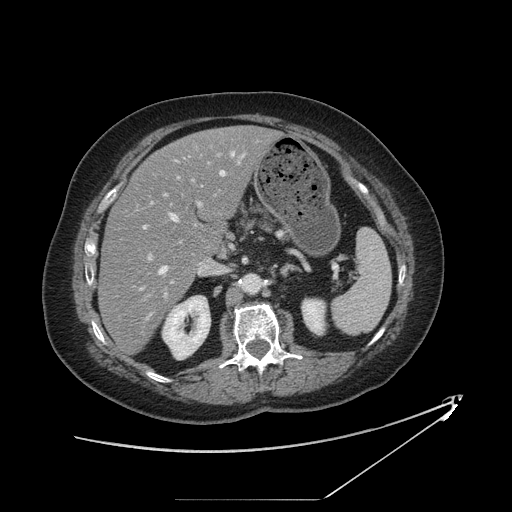
CT
Findings:
* pancreas: bbox(235, 201, 275, 233)